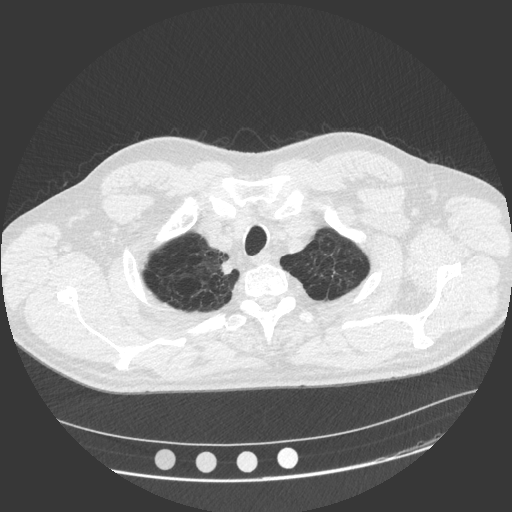
Lung; Computed tomography
Findings:
* lung tumor: (219, 260, 232, 274)